FLAIR MRI.
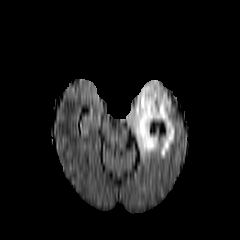
T1-weighted MR image.
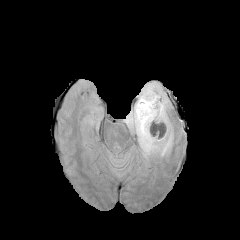
Post-contrast T1-weighted magnetic resonance.
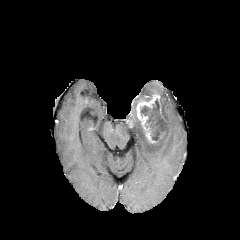
T2-weighted magnetic resonance.
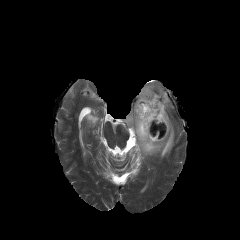
Image size 240x240
Enhancing tumor at [136, 94, 159, 142].
Edema at [122, 82, 174, 157].